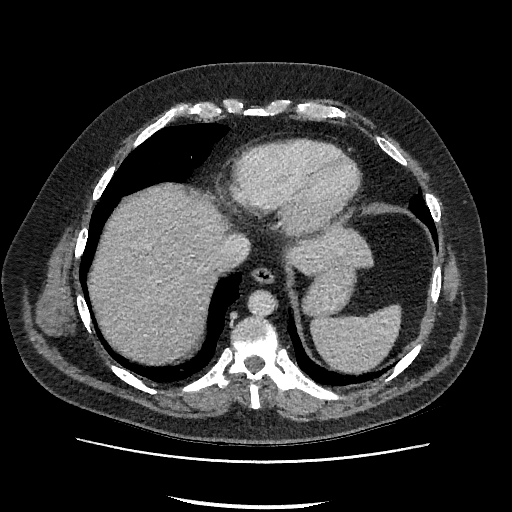

Image size 512x512 | CT image

2 liver regions appear at <bbox>287, 229, 372, 273</bbox>, <bbox>90, 188, 226, 362</bbox>.